Slice 70/155; Field of view 240x240 mm; Brain
FLAIR MR image.
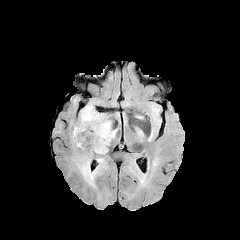
T1-weighted MR image.
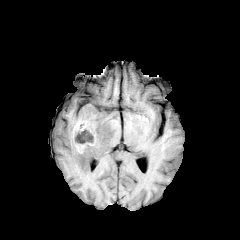
Post-contrast T1-weighted MR image.
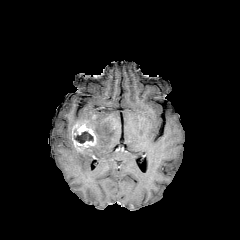
T2-weighted MRI.
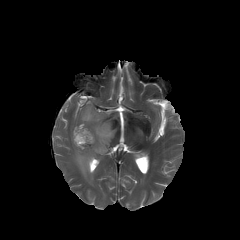
non-enhancing tumor core: (74,132,93,142) | edema: (75,154,105,187), (80,100,117,154) | enhancing tumor: (72,123,96,150)